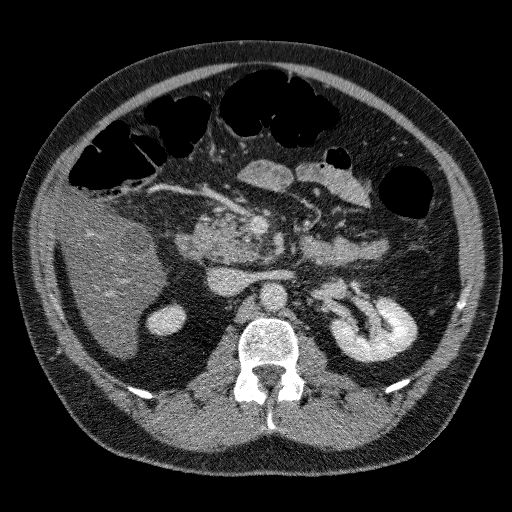 CT slice
kidney: <bbox>150, 308, 183, 333</bbox>, <bbox>333, 300, 415, 360</bbox> | liver: <bbox>57, 188, 163, 355</bbox> | liver lesion: <bbox>119, 224, 152, 258</bbox>